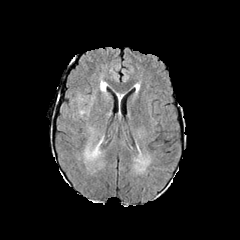
FLAIR MR image.
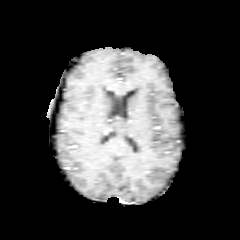
T1-weighted MR.
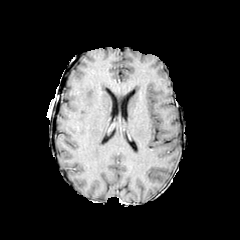
Post-contrast T1-weighted MR.
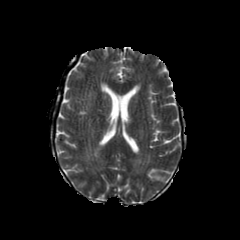
T2-weighted magnetic resonance of the same slice.
edema: x1=86, y1=148, x2=99, y2=157